Brain.
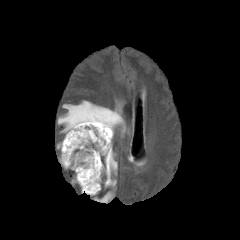
FLAIR MRI.
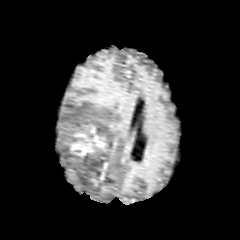
Same slice, T1-weighted magnetic resonance.
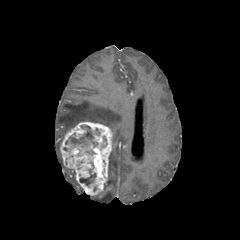
Post-contrast T1-weighted MR image.
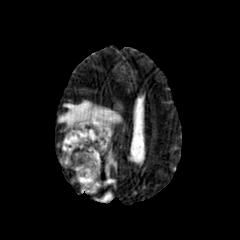
T2-weighted MR of the same slice.
Segmented structures:
• edema: box=[94, 192, 113, 203]; box=[105, 152, 117, 187]; box=[58, 100, 125, 133]
• non-enhancing tumor core: box=[71, 125, 98, 145]; box=[80, 174, 94, 184]
• enhancing tumor: box=[59, 120, 113, 195]